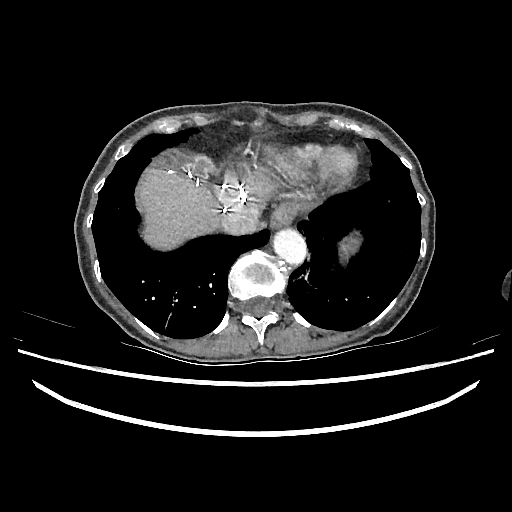

Liver | Computed tomography

Liver: rect(139, 171, 222, 248); rect(248, 172, 275, 200).